240x240, Slice index 80, Brain
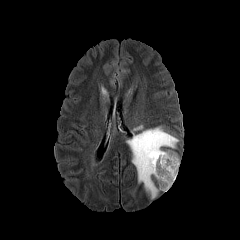
FLAIR MR.
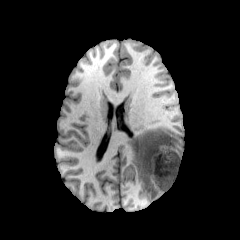
Same slice, T1-weighted MRI.
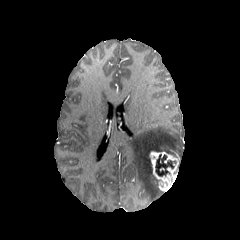
Post-contrast T1-weighted MR.
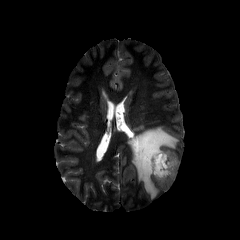
Same slice, T2-weighted MR image.
Annotated regions:
- enhancing tumor: <bbox>149, 151, 178, 191</bbox>
- edema: <bbox>126, 126, 178, 199</bbox>
- non-enhancing tumor core: <bbox>155, 154, 176, 177</bbox>, <bbox>151, 175, 164, 191</bbox>